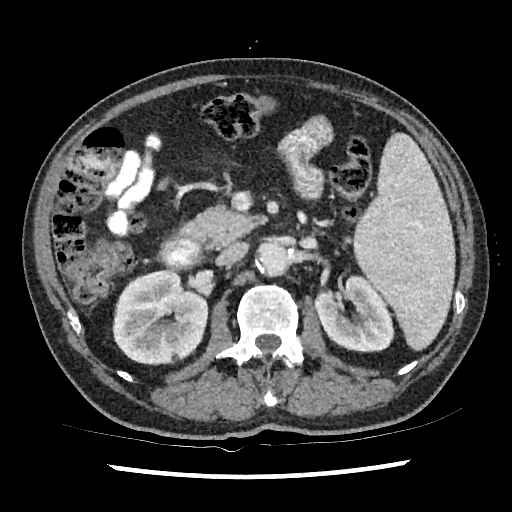

Image size 512x512. CT slice. Abdomen.
2 kidney regions are bounded by (x1=113, y1=270, x2=207, y2=363), (x1=315, y1=277, x2=393, y2=350).